T2-weighted MR.
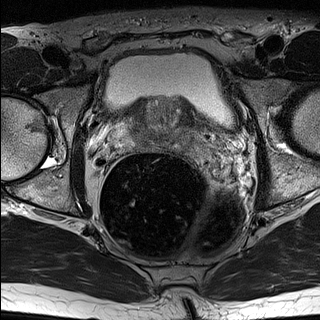
ADC MR image.
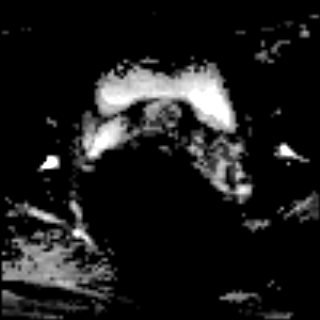
Pelvis
The prostate peripheral zone is at <bbox>117, 125, 134, 151</bbox>. The prostate transition zone is located at <bbox>123, 103, 199, 151</bbox>.